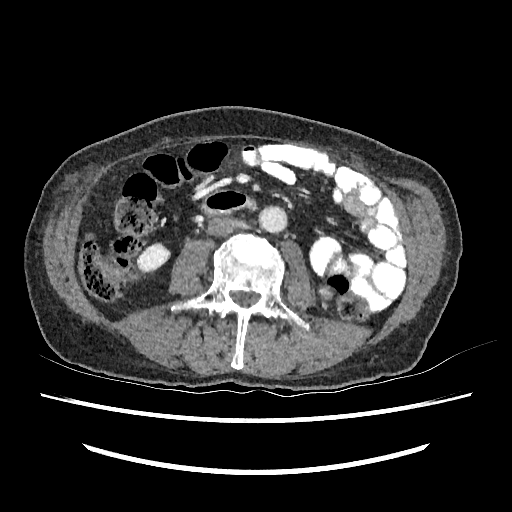 CT scan slice
Kidney at l=137, t=244, r=168, b=270.